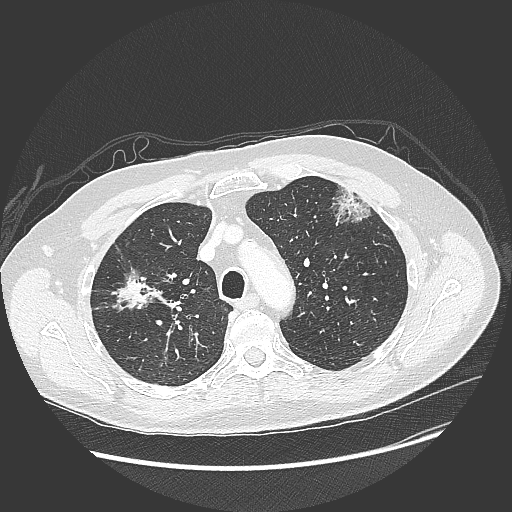
Thorax. CT image.

<segmentation>
  <lung_tumor>l=109, t=259, r=166, b=313</lung_tumor>
</segmentation>